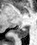 Magnetic resonance. Hippocampus.

Posterior hippocampus: bounding box box(15, 28, 27, 38).